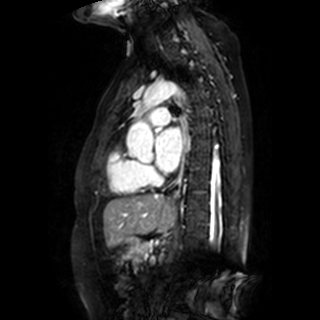

MR | Cardiac
Segmented structures:
- left atrium: [155,127,182,171]